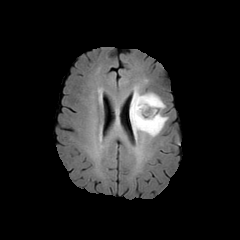
FLAIR magnetic resonance.
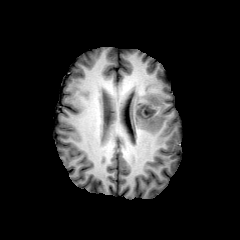
T1-weighted MR.
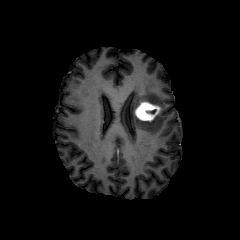
Post-contrast T1-weighted MR image of the same slice.
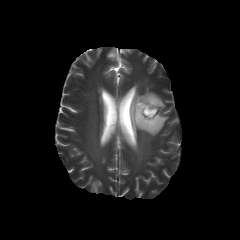
T2-weighted MR image.
Brain
Edema: bounding box (130,86,168,141).
Enhancing tumor: bounding box (134,101,160,122).